Head, Slice 36/155
FLAIR magnetic resonance.
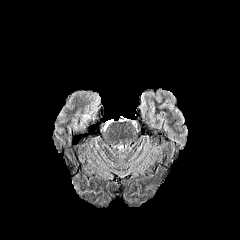
T1-weighted magnetic resonance.
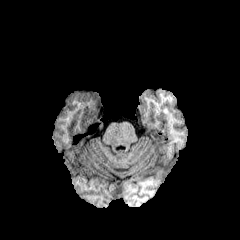
Post-contrast T1-weighted magnetic resonance.
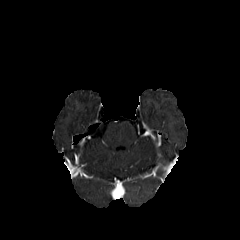
T2-weighted MR image.
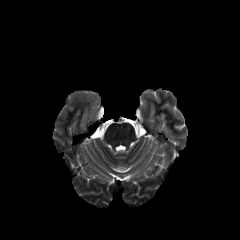
The edema lies within 88 94 99 113.